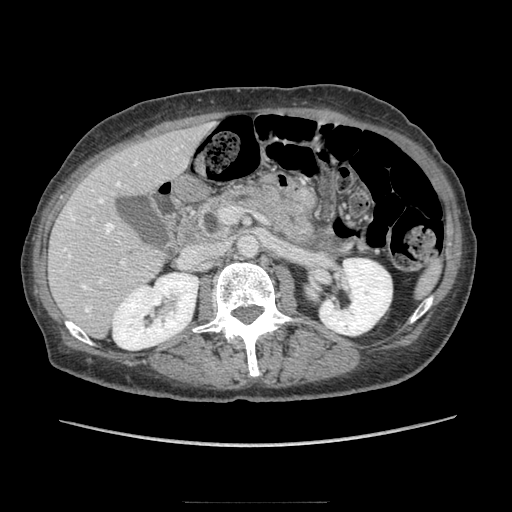
CT image

Pancreas at rect(198, 184, 315, 243).